Slice 28 of 54; CT image 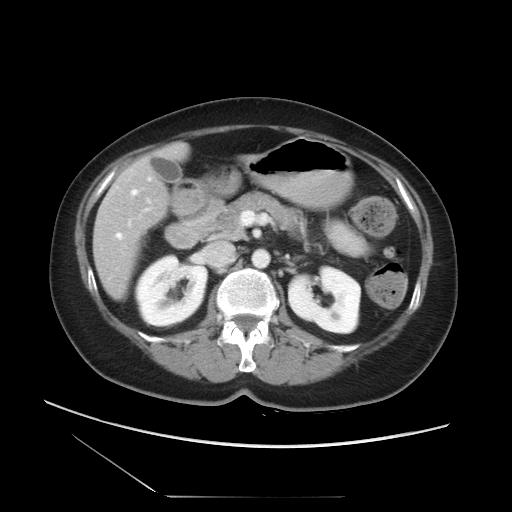
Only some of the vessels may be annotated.
6 hepatic vessel regions appear at x1=129, y1=222, x2=130, y2=225; x1=131, y1=190, x2=137, y2=195; x1=241, y1=212, x2=254, y2=224; x1=148, y1=178, x2=150, y2=180; x1=116, y1=233, x2=122, y2=239; x1=145, y1=209, x2=148, y2=210.